FLAIR MR image.
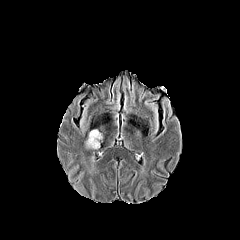
T1-weighted magnetic resonance.
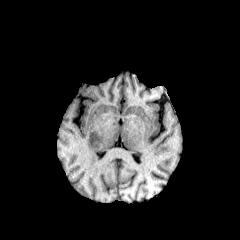
Post-contrast T1-weighted magnetic resonance.
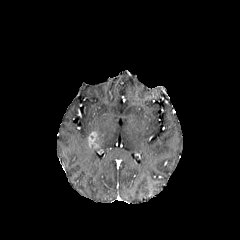
T2-weighted MR.
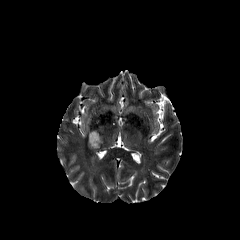
Image size 240x240; Head
enhancing_tumor:
  - l=86, t=130, r=99, b=149